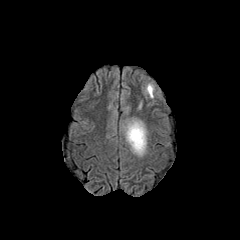
FLAIR MRI.
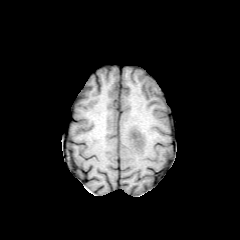
Same slice, T1-weighted MR image.
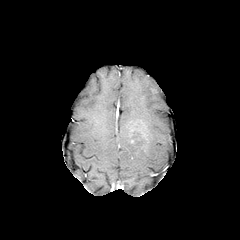
Post-contrast T1-weighted magnetic resonance.
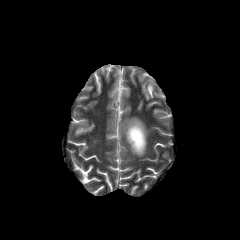
T2-weighted MR.
Non-enhancing tumor core at (130,131,142,144).
Edema at (121,117,148,156).